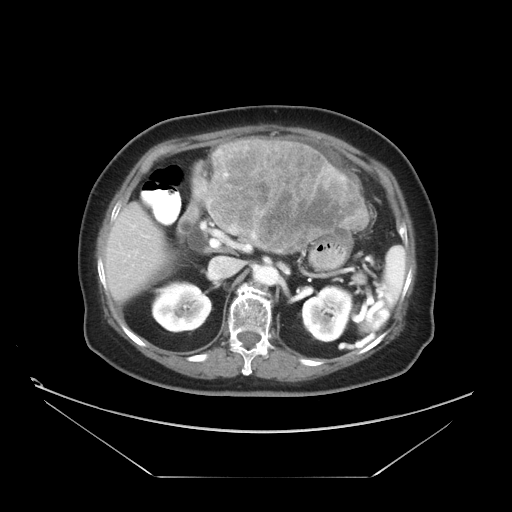
CT slice; Liver

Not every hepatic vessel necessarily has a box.
liver tumor: {"x1": 206, "y1": 138, "x2": 368, "y2": 254}